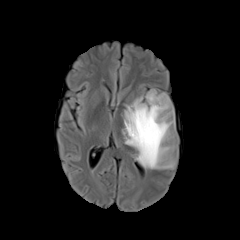
FLAIR MR image.
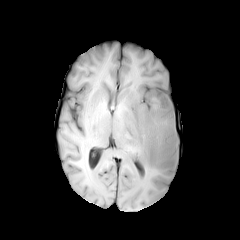
T1-weighted MR.
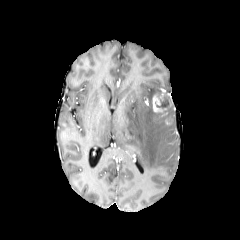
Post-contrast T1-weighted MRI.
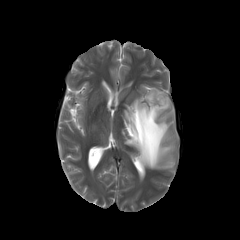
T2-weighted MR image.
Brain. Image size 240x240.
<segmentation>
  <non-enhancing_tumor_core><box>151,89,174,115</box></non-enhancing_tumor_core>
  <enhancing_tumor><box>153,96,160,111</box></enhancing_tumor>
  <edema><box>121,85,178,173</box></edema>
</segmentation>